Field of view 417 mm wide, 1.00 mm slice spacing, CT slice

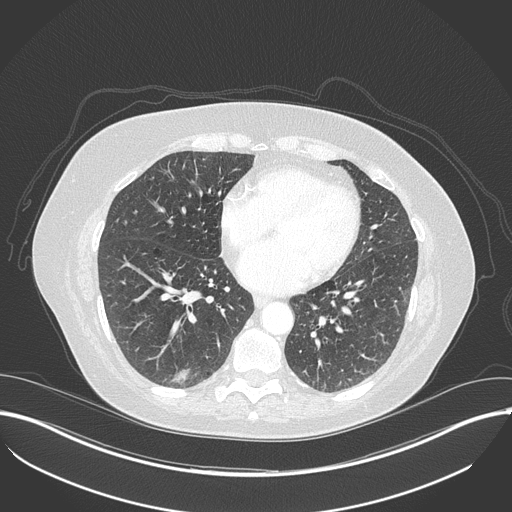 lung tumor: (left=171, top=368, right=190, bottom=387)